FLAIR MR.
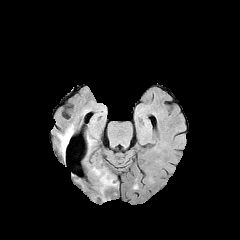
T1-weighted magnetic resonance.
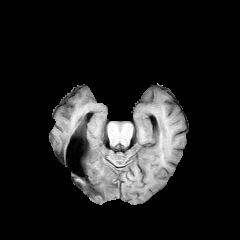
Post-contrast T1-weighted MR image.
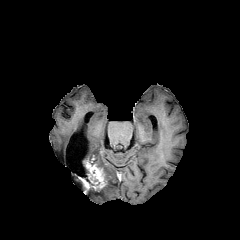
T2-weighted MR image.
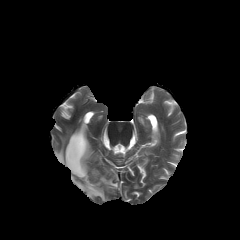
Non-enhancing tumor core: bounding box 83 160 99 187.
Enhancing tumor: bounding box 85 162 105 189.
Edema: bounding box 91 155 100 167, 59 130 72 156, 94 167 118 199.